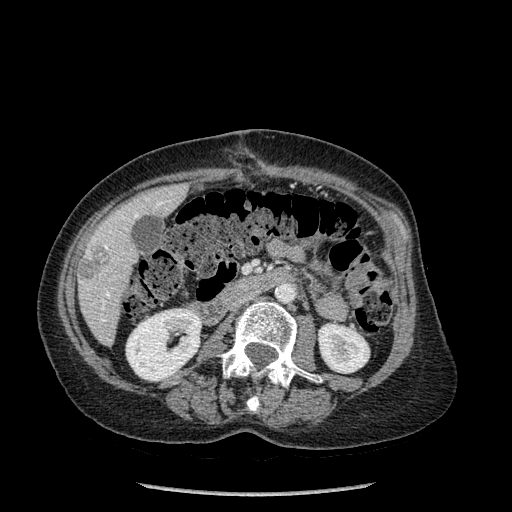 512x512 px; CT image

Kidney — 318:324:369:373, 126:309:201:380.
Liver — 77:183:187:345.
Focal liver lesion — 79:250:108:278.
Bone — 218:301:315:387, 247:395:259:411.